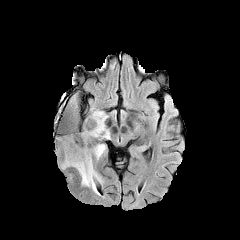
FLAIR magnetic resonance.
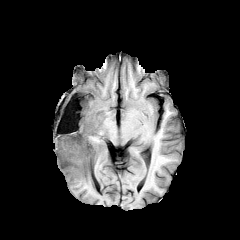
T1-weighted magnetic resonance.
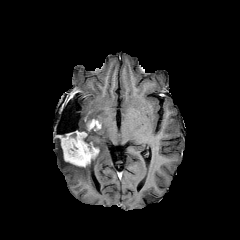
Post-contrast T1-weighted MR.
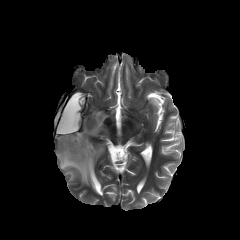
T2-weighted MRI of the same slice.
Brain.
Enhancing tumor at l=91, t=120, r=101, b=130; l=59, t=131, r=99, b=167.
Non-enhancing tumor core at l=69, t=98, r=75, b=117; l=80, t=122, r=97, b=149; l=68, t=142, r=77, b=150.
Edema at l=60, t=110, r=109, b=194.